CT slice. 512x512. Image width 466 mm.

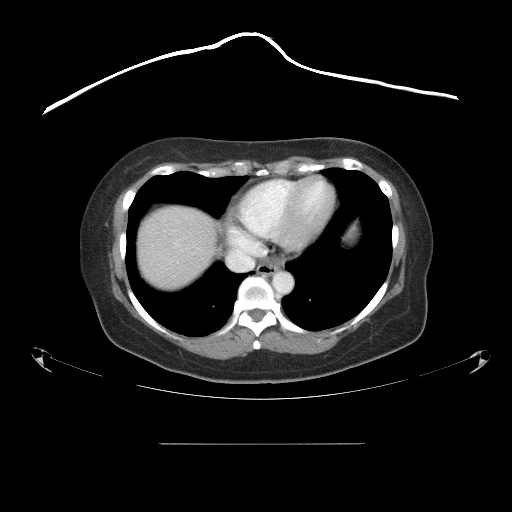
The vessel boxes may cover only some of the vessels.
hepatic vessel: box(175, 243, 176, 244); box(227, 249, 256, 270)